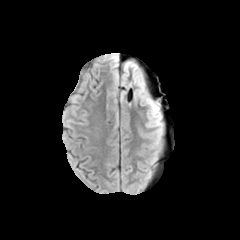
FLAIR MR.
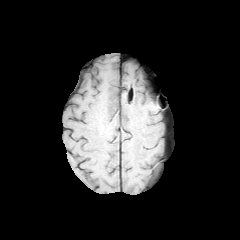
Same slice, T1-weighted MRI.
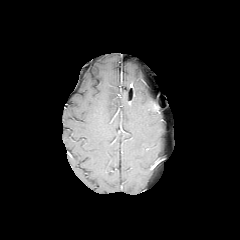
Post-contrast T1-weighted MR image.
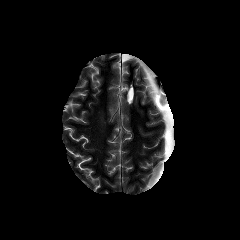
T2-weighted magnetic resonance.
2 edema regions appear at x1=140, y1=81, x2=162, y2=127; x1=154, y1=128, x2=163, y2=145.